Image size 240x240
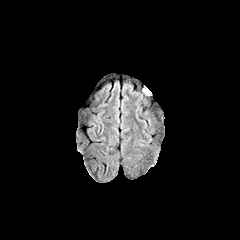
FLAIR MRI.
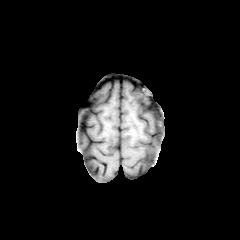
T1-weighted MRI of the same slice.
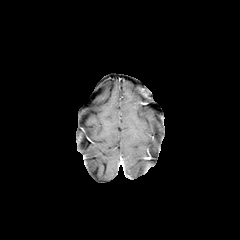
Post-contrast T1-weighted MR image.
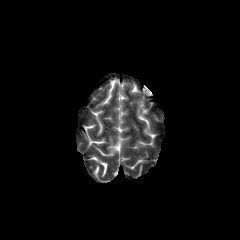
Same slice, T2-weighted magnetic resonance.
Annotated regions:
- non-enhancing tumor core: (x1=139, y1=88, x2=151, y2=103)